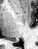 38x49; Hippocampus; MR image
{"posterior_hippocampus": [{"x1": 11, "y1": 39, "x2": 15, "y2": 41}]}